512x512; CT slice

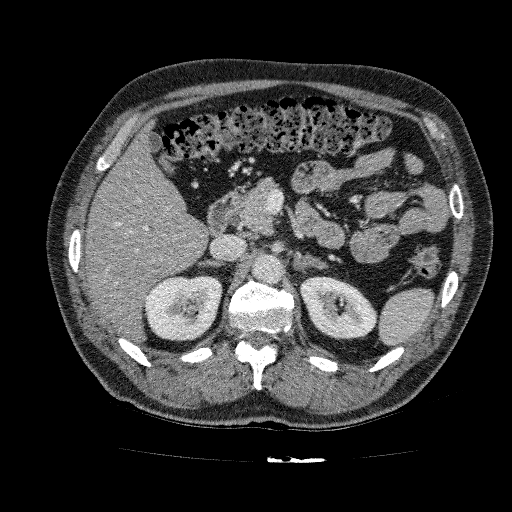

Kidney — (145, 277, 221, 339), (301, 277, 375, 337).
Liver — (85, 119, 209, 342).